Abdomen; CT; 512x512 px; Slice 26 of 34; Field of view 439x439 mm 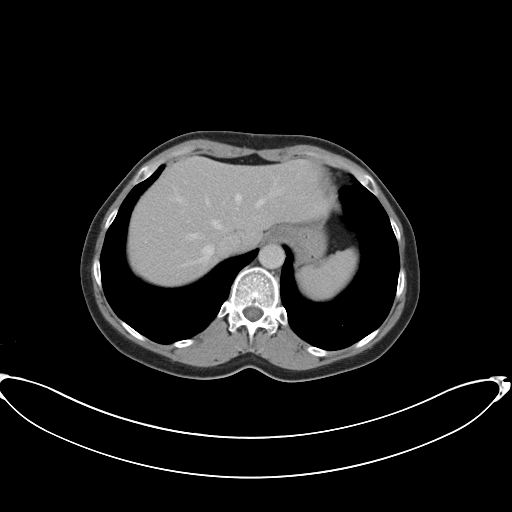 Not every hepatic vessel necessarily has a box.
8 hepatic vessel regions are located at <box>204,247,211,254</box>, <box>177,197,180,200</box>, <box>206,199,208,203</box>, <box>254,179,283,209</box>, <box>234,193,241,204</box>, <box>212,220,221,228</box>, <box>236,208,238,210</box>, <box>190,234,196,237</box>.